T2-weighted MRI.
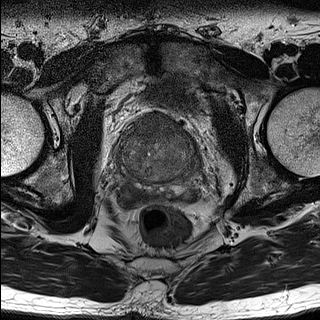
ADC magnetic resonance.
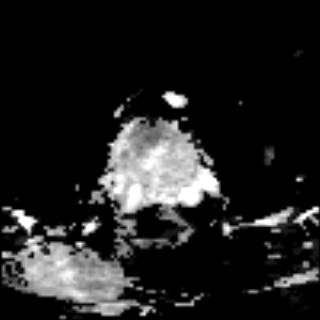
Prostate peripheral zone — [x1=120, y1=149, x2=193, y2=182].
Prostate transition zone — [x1=120, y1=117, x2=192, y2=181].